Slice index 174. CT. Abdomen. 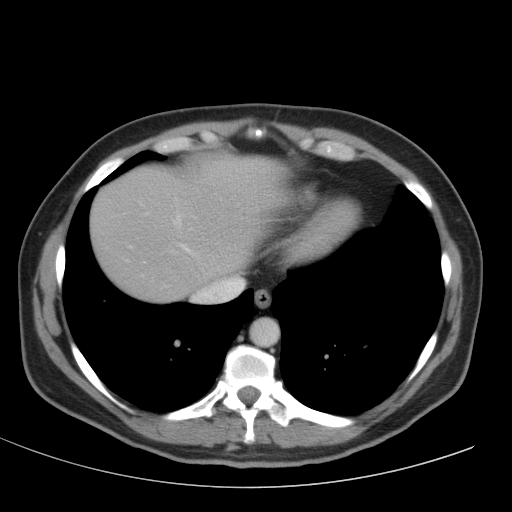

Liver: bbox=[91, 154, 281, 302].